CT image; Image width 400 mm; Slice 390/781
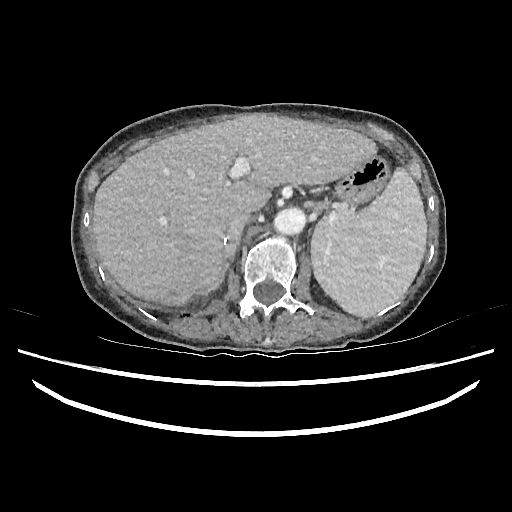

• liver: bbox(93, 114, 375, 304)